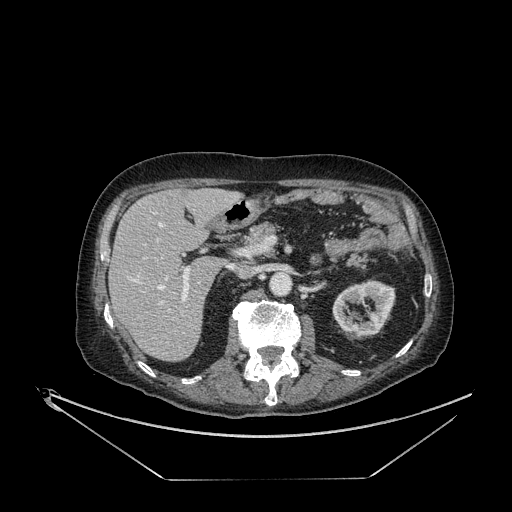 CT slice
The liver lies within region(109, 189, 238, 361). The kidney is at region(333, 281, 395, 336).